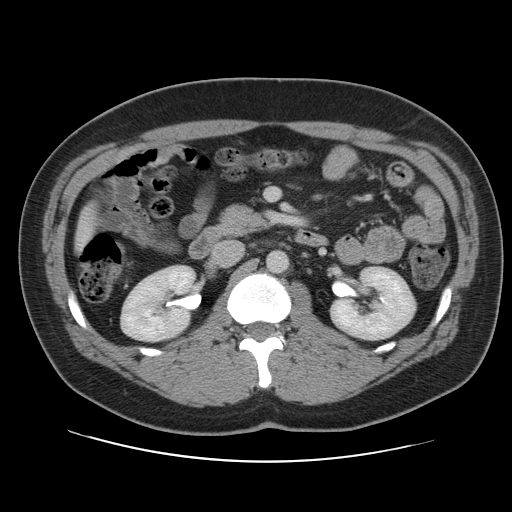
CT, Liver
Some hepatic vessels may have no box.
{"hepatic_vessel": ["l=77, t=210, r=89, b=248"]}